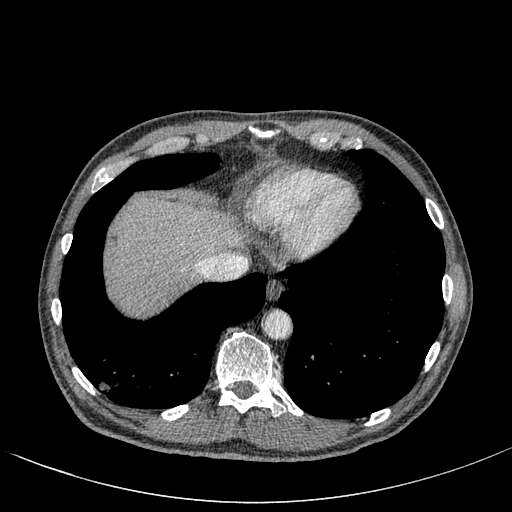

Liver, CT scan slice
{"liver": ["region(107, 197, 240, 314)"]}